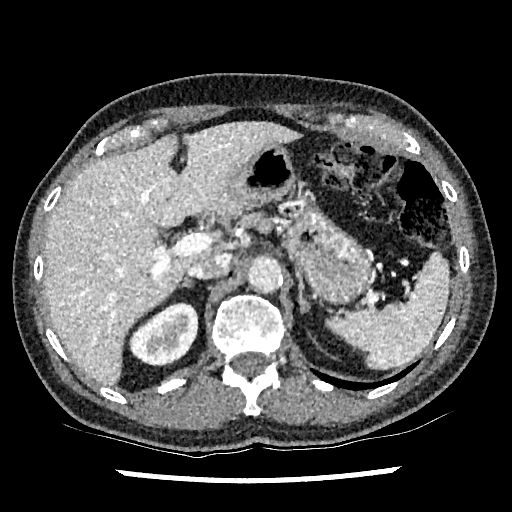
CT scan slice. Abdomen.

<segmentation>
  <liver>(45, 122, 301, 385)</liver>
  <kidney>(132, 304, 196, 363)</kidney>
</segmentation>